FLAIR MRI.
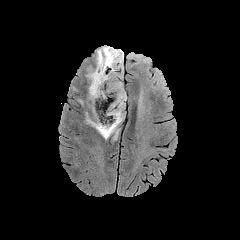
T1-weighted MR image.
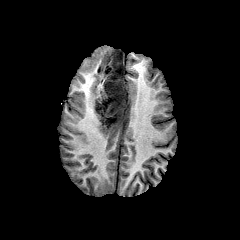
Post-contrast T1-weighted MR image.
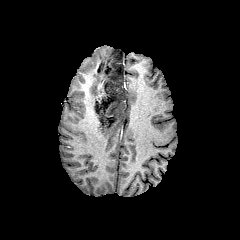
T2-weighted MR.
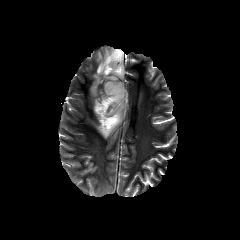
Brain | Image size 240x240
non-enhancing tumor core: [96,76,125,128], [103,50,121,77] | edema: [88,63,123,105], [91,106,125,139], [95,47,114,65]